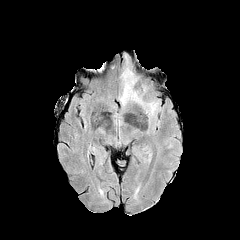
FLAIR MR image.
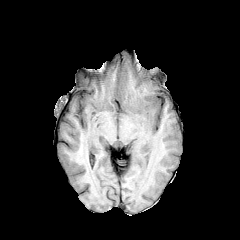
T1-weighted MR of the same slice.
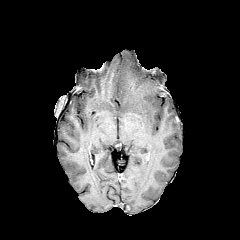
Post-contrast T1-weighted magnetic resonance of the same slice.
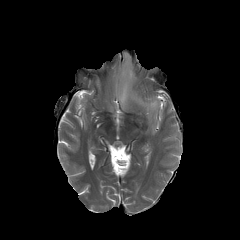
T2-weighted MR.
Brain
Segmented structures:
- edema: [x1=118, y1=56, x2=158, y2=123]